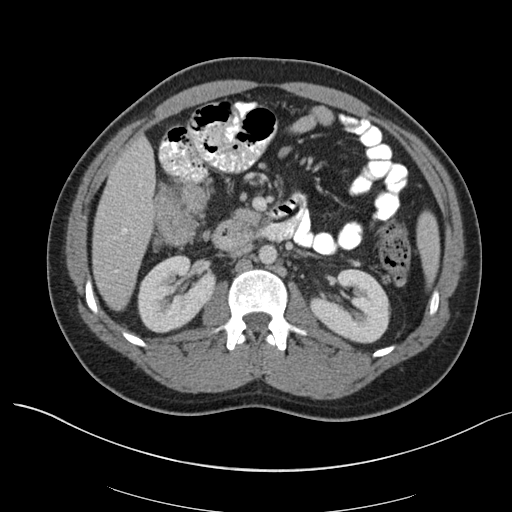

CT image | Image size 512x512
• colon tumor: bbox=[154, 181, 205, 247]